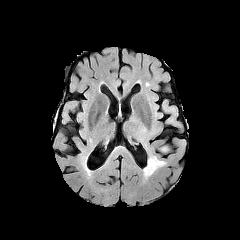
FLAIR MRI.
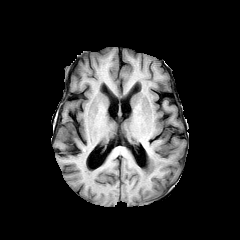
T1-weighted MR.
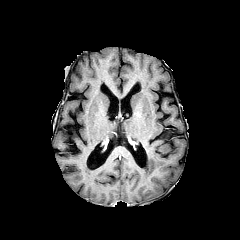
Post-contrast T1-weighted MRI of the same slice.
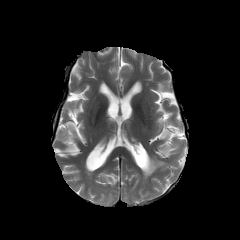
T2-weighted MRI.
Brain
Annotated regions:
- edema: {"x1": 143, "y1": 155, "x2": 166, "y2": 178}